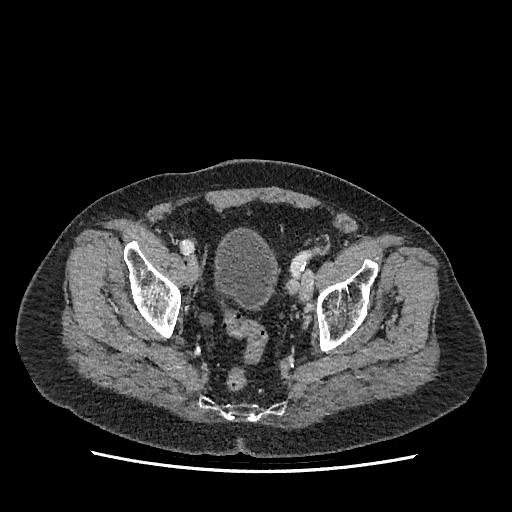 Pelvis; Computed tomography
{
  "urinary_bladder": [
    "(214, 232, 273, 310)"
  ]
}